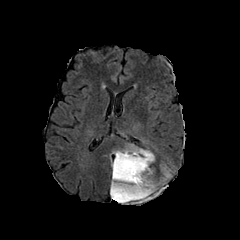
FLAIR magnetic resonance.
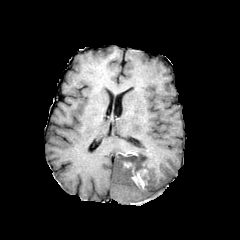
T1-weighted MRI.
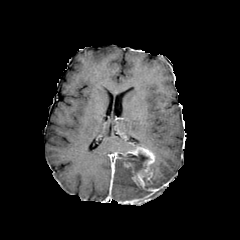
Post-contrast T1-weighted MRI.
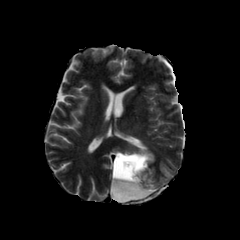
T2-weighted magnetic resonance.
Brain, Image size 240x240
Non-enhancing tumor core: bounding box box(111, 150, 161, 203).
Edema: bounding box box(122, 186, 145, 193); box(114, 178, 134, 187); box(150, 162, 160, 186).
Enhancing tumor: bounding box box(135, 174, 144, 186); box(112, 152, 119, 178); box(119, 188, 159, 203); box(130, 149, 153, 165).